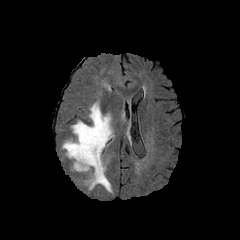
FLAIR MR image.
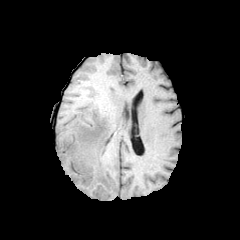
T1-weighted MR.
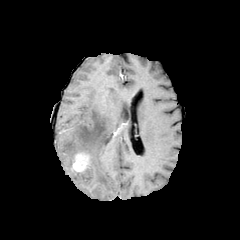
Post-contrast T1-weighted magnetic resonance of the same slice.
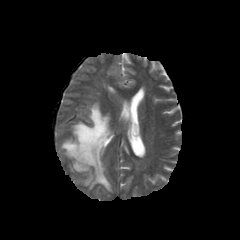
T2-weighted MR.
Brain.
Enhancing tumor: bounding box 70 153 90 172.
Edema: bounding box 61 102 113 192.